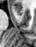 Magnetic resonance. Hippocampus. 36x47.

The anterior hippocampus appears at [13,6,22,14].